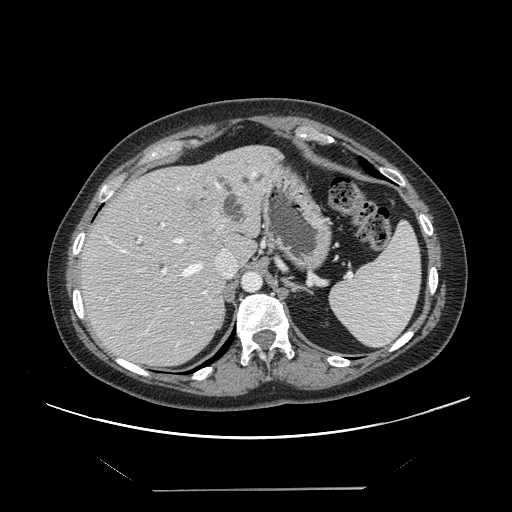 Computed tomography, Liver, Image size 512x512
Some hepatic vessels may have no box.
{
  "hepatic_vessel": [
    "x1=173 y1=237 x2=184 y2=244",
    "x1=161 y1=222 x2=164 y2=226",
    "x1=213 y1=180 x2=220 y2=189",
    "x1=162 y1=269 x2=167 y2=274",
    "x1=181 y1=263 x2=201 y2=276",
    "x1=138 y1=237 x2=141 y2=240",
    "x1=119 y1=248 x2=126 y2=252",
    "x1=215 y1=248 x2=236 y2=277",
    "x1=106 y1=238 x2=112 y2=244"
  ],
  "liver_tumor": [
    "x1=181 y1=190 x2=214 y2=226"
  ]
}